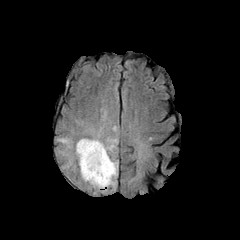
FLAIR MR image.
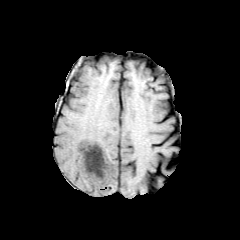
Same slice, T1-weighted magnetic resonance.
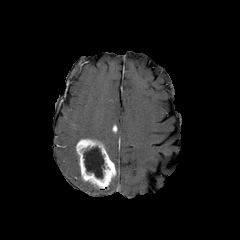
Same slice, post-contrast T1-weighted MRI.
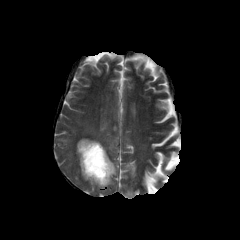
T2-weighted magnetic resonance.
240x240 px
The non-enhancing tumor core lies within region(84, 146, 105, 179). The enhancing tumor lies within region(76, 139, 116, 188). The edema is located at region(55, 105, 120, 194).